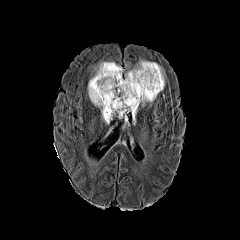
FLAIR MRI.
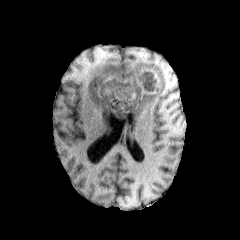
Same slice, T1-weighted MRI.
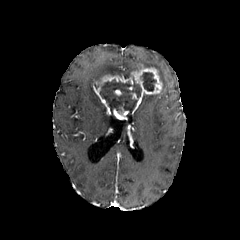
Post-contrast T1-weighted magnetic resonance.
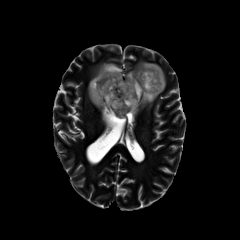
T2-weighted MR image.
Brain | Image size 240x240
Findings:
* enhancing tumor: 94 64 162 114, 113 107 129 118
* non-enhancing tumor core: 140 72 156 91, 99 79 141 115
* edema: 141 94 157 109, 87 61 124 123, 124 59 166 89